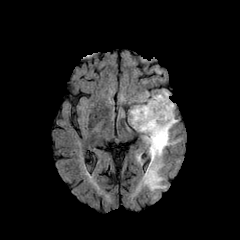
FLAIR MR.
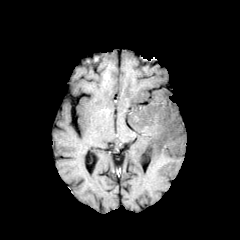
T1-weighted MR of the same slice.
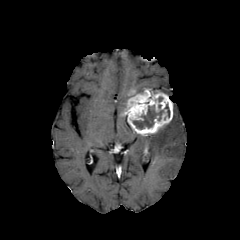
Post-contrast T1-weighted magnetic resonance of the same slice.
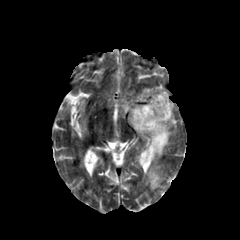
T2-weighted MRI.
Head.
<segmentation>
  <non-enhancing_tumor_core><box>133,108,156,129</box></non-enhancing_tumor_core>
  <enhancing_tumor><box>122,89,173,135</box></enhancing_tumor>
  <edema><box>142,114,178,189</box></edema>
</segmentation>